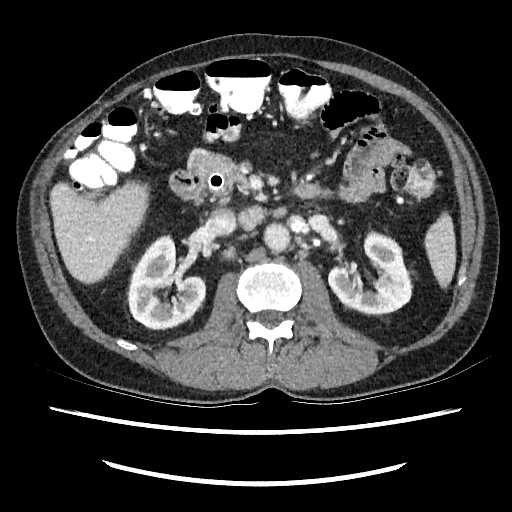

CT slice; Liver
Segmented structures:
• kidney: 129, 237, 204, 328; 328, 234, 410, 313
• liver: 50, 183, 147, 281